512x512 | Slice 398 of 845 | CT scan slice
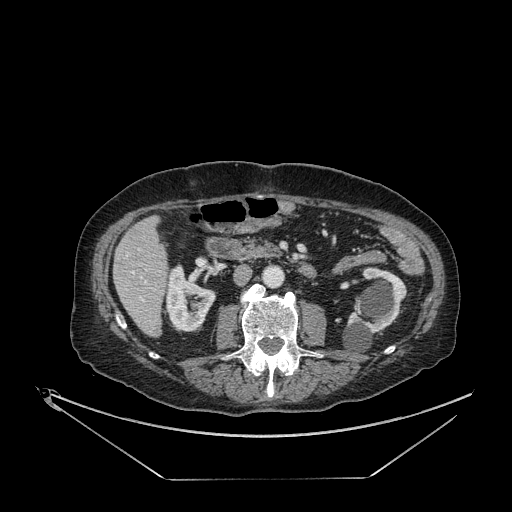 liver: 113 218 167 336 | kidney: 166 265 215 330, 348 268 406 332